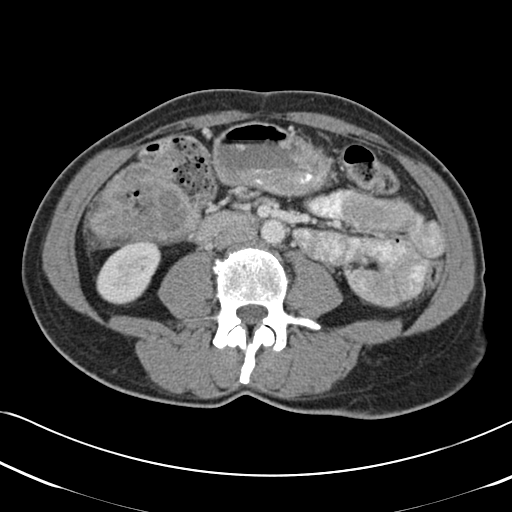 CT image. • colon tumor: <bbox>88, 154, 198, 244</bbox>